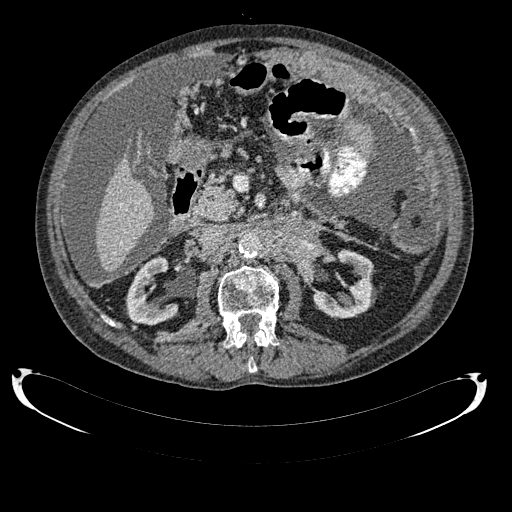 Abdomen; CT scan slice
kidney: (314,250,372,317), (127,257,177,324) | liver: (95,154,153,272)